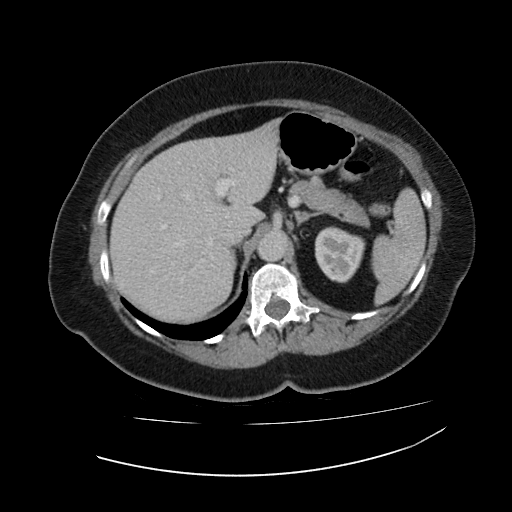

CT scan slice
<segmentation>
  <liver>box=[110, 120, 278, 321]</liver>
  <kidney>box=[315, 227, 364, 282]</kidney>
</segmentation>